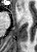

MR; Medial temporal lobe
Anterior hippocampus — box=[17, 6, 20, 9].